FLAIR magnetic resonance.
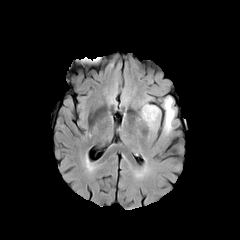
T1-weighted MRI.
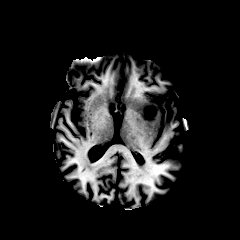
Post-contrast T1-weighted magnetic resonance.
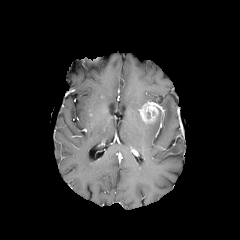
T2-weighted MR image.
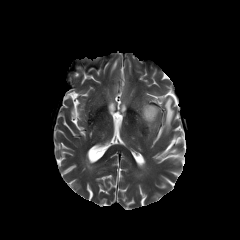
240x240 px.
Edema: bounding box l=164, t=96, r=174, b=133; l=146, t=107, r=160, b=128.
Enhancing tumor: bounding box l=140, t=103, r=158, b=122.